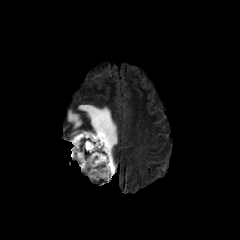
FLAIR MR image.
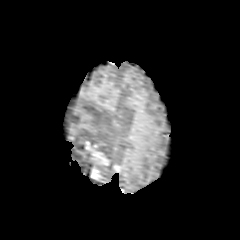
Same slice, T1-weighted MR.
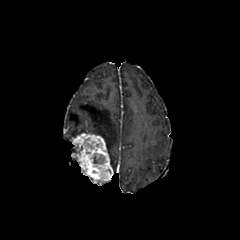
Same slice, post-contrast T1-weighted MR.
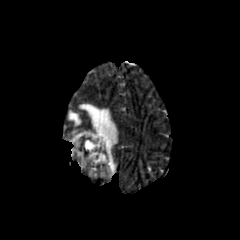
T2-weighted MR.
enhancing tumor: box=[70, 131, 113, 183] | edema: box=[79, 104, 117, 173]; box=[68, 111, 81, 127]